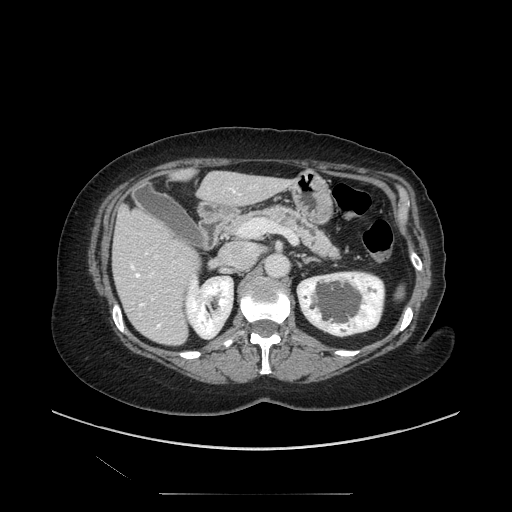

Computed tomography, 512x512

The pancreas lies within [228,206,339,259]. The pancreatic tumor lies within [267,211,281,218].